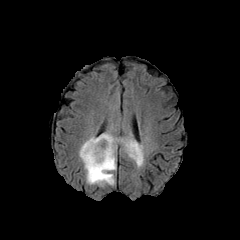
FLAIR MR.
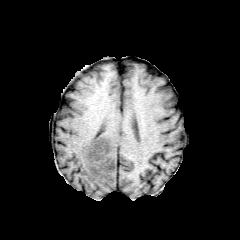
T1-weighted magnetic resonance.
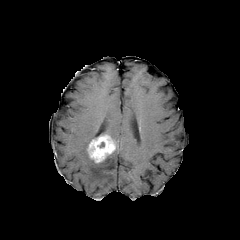
Same slice, post-contrast T1-weighted magnetic resonance.
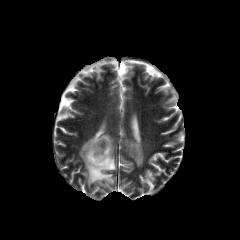
T2-weighted magnetic resonance.
240x240, Brain
Findings:
* edema: (79,134,116,187), (101,130,144,167)
* enhancing tumor: (86,134,117,163)